Slice index 94; Head
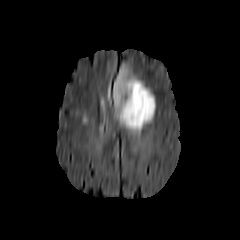
FLAIR MR image.
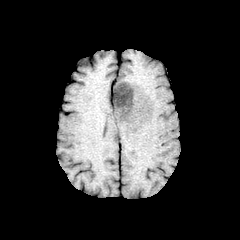
T1-weighted MR.
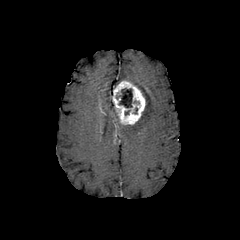
Post-contrast T1-weighted MRI of the same slice.
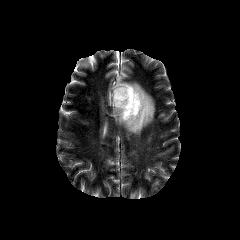
T2-weighted MR image.
{"edema": ["[x1=113, y1=65, x2=128, y2=89]", "[x1=123, y1=79, x2=155, y2=136]"], "non-enhancing_tumor_core": ["[x1=119, y1=88, x2=139, y2=107]"], "enhancing_tumor": ["[x1=112, y1=81, x2=145, y2=124]"]}